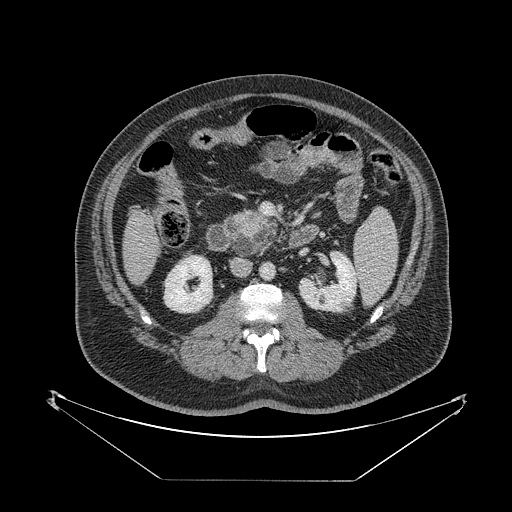

CT image | Abdomen

Pancreas: <box>226,210,276,255</box>.